FLAIR MR image.
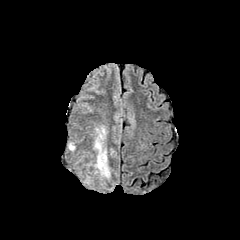
T1-weighted MR image.
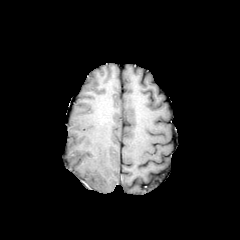
Post-contrast T1-weighted MR image.
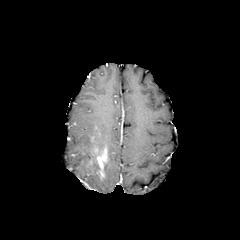
T2-weighted MR image.
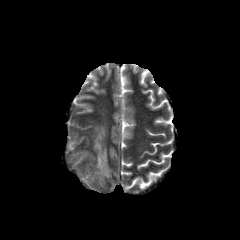
Image size 240x240
The enhancing tumor is bounded by left=97, top=147, right=107, bottom=177. 3 edema regions are located at left=94, top=126, right=106, bottom=156; left=103, top=163, right=110, bottom=179; left=68, top=142, right=75, bottom=151.